Brain | Slice 79 of 155
FLAIR MR image.
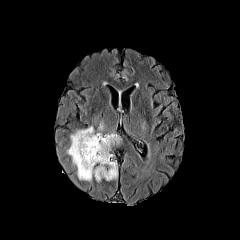
T1-weighted MR.
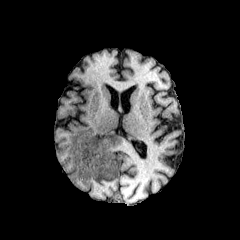
Post-contrast T1-weighted MRI.
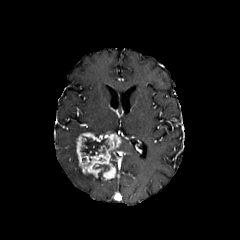
T2-weighted magnetic resonance.
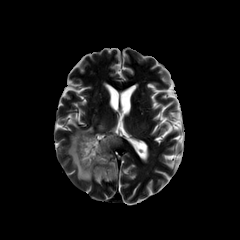
enhancing tumor: region(76, 131, 121, 180) | non-enhancing tumor core: region(80, 136, 109, 156) | edema: region(94, 172, 104, 183); region(67, 126, 94, 182)